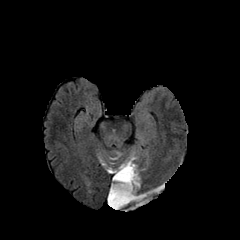
FLAIR MR image.
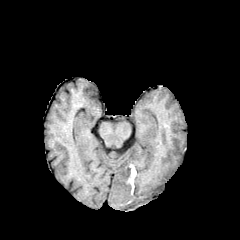
Same slice, T1-weighted MR image.
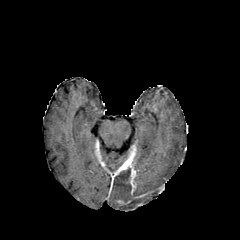
Post-contrast T1-weighted MR image of the same slice.
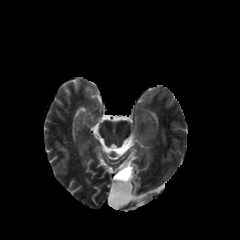
T2-weighted MR.
Head.
{"non-enhancing_tumor_core": ["(left=114, top=168, right=131, bottom=183)"], "enhancing_tumor": ["(left=114, top=148, right=135, bottom=187)"], "edema": ["(left=108, top=170, right=158, bottom=211)"]}